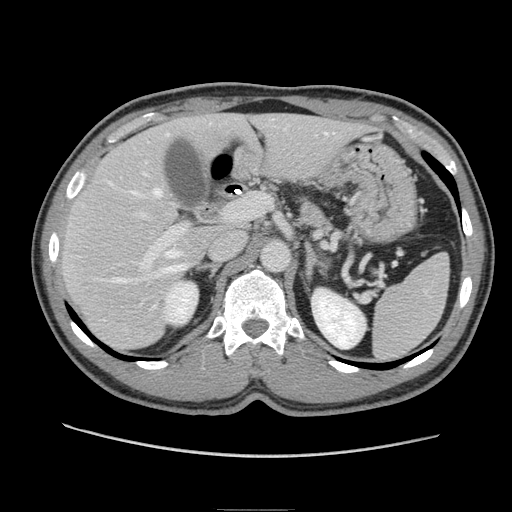

Computed tomography; Abdomen
The pancreas lies within 292:191:331:230.